Field of view 240x240 mm | Brain
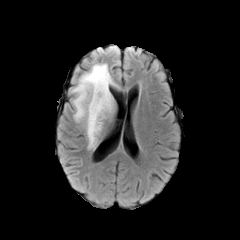
FLAIR MR.
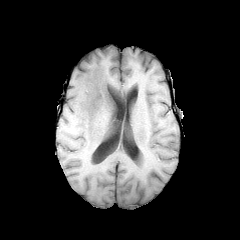
Same slice, T1-weighted MRI.
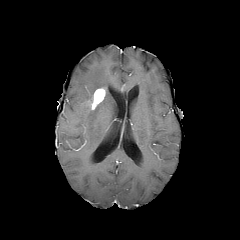
Post-contrast T1-weighted MRI.
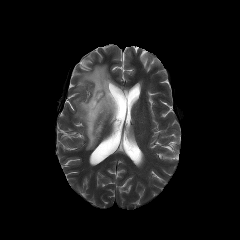
T2-weighted MRI.
Edema = 72 63 118 148.
Enhancing tumor = 83 87 107 110.
Non-enhancing tumor core = 104 85 111 99, 80 100 99 114.